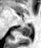 Medial temporal lobe. MRI. The posterior hippocampus lies within box(19, 26, 31, 36).